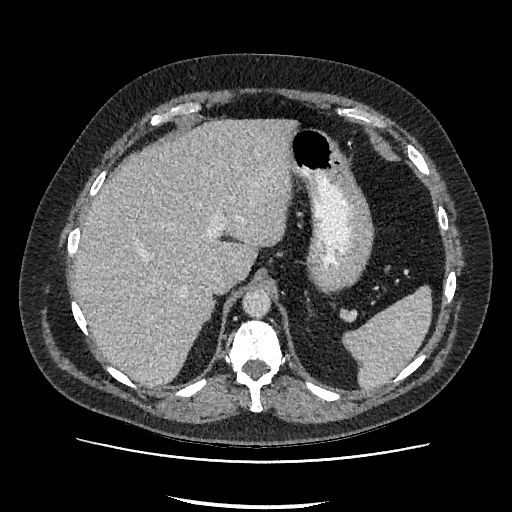
512x512, CT
Liver — [x1=76, y1=119, x2=296, y2=385].